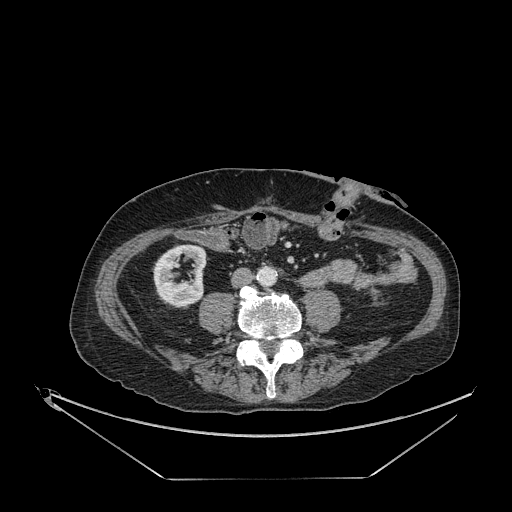
Abdomen | CT slice
Kidney: bounding box <box>154,245,205,306</box>.